Image width 240 mm. Brain. Slice index 94.
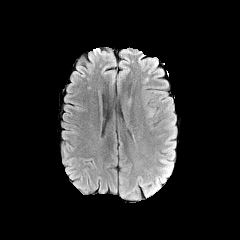
FLAIR MRI.
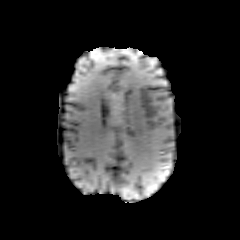
T1-weighted MR image.
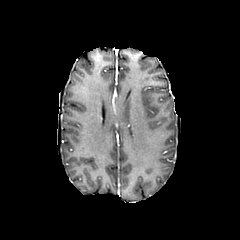
Post-contrast T1-weighted MR of the same slice.
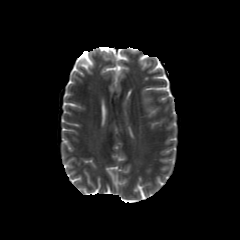
T2-weighted MR image.
edema: <bbox>167, 115, 176, 141</bbox>